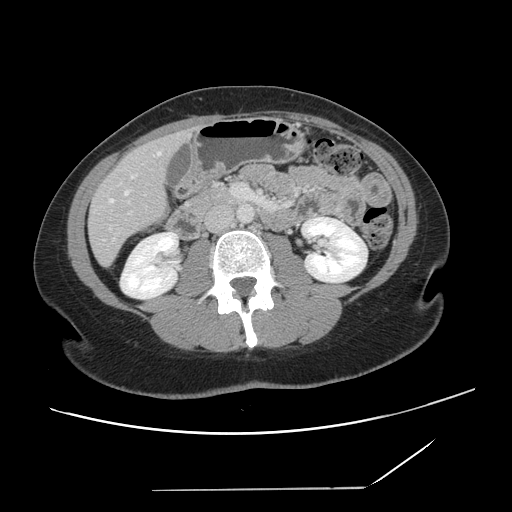

CT image. 512x512. Liver. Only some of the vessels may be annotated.
4 hepatic vessel regions are bounded by <bbox>110, 199, 112, 201</bbox>, <bbox>125, 191, 128, 194</bbox>, <bbox>157, 151, 160, 155</bbox>, <bbox>131, 174, 136, 178</bbox>.